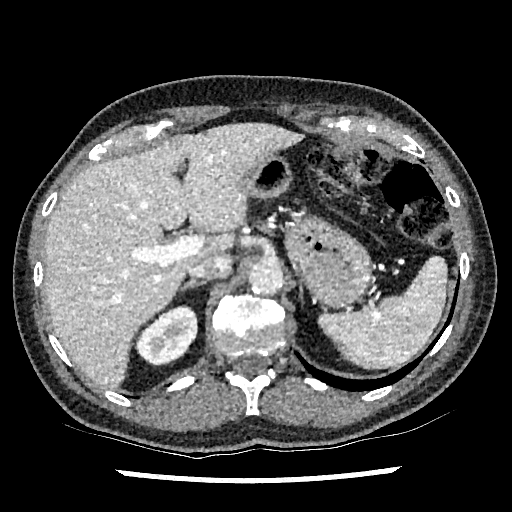

CT.
The liver is bounded by left=44, top=123, right=303, bottom=388. The kidney is located at left=138, top=308, right=196, bottom=363.